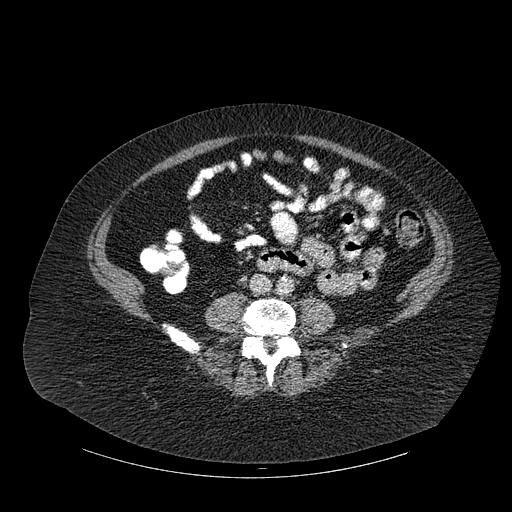

Computed tomography

<segmentation>
  <bone>(242, 299, 300, 384), (163, 324, 198, 352)</bone>
</segmentation>